FLAIR MR.
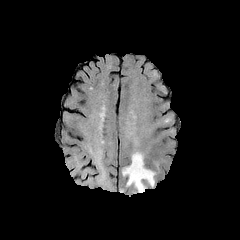
T1-weighted MR image.
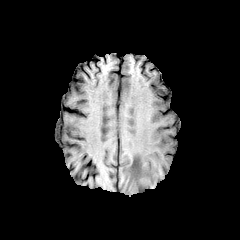
Post-contrast T1-weighted MRI.
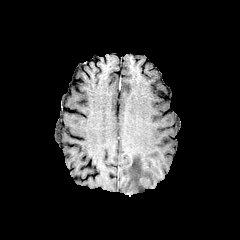
T2-weighted MR.
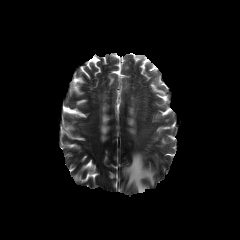
Edema: bounding box bbox(122, 152, 154, 192).